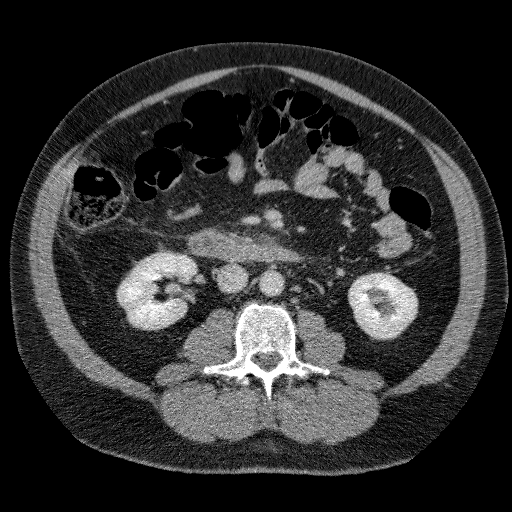

CT
* kidney: <box>119,253,195,327</box>, <box>350,274,416,337</box>